Slice 13/39, Hippocampus, MRI slice 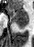 Posterior hippocampus: bounding box x1=15, y1=22, x2=27, y2=28.
Anterior hippocampus: bounding box x1=7, y1=8, x2=27, y2=21.